Brain, 240x240 px, Field of view 240x240 mm
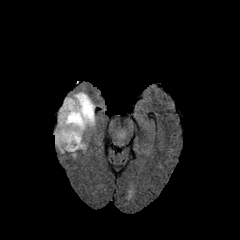
FLAIR MR image.
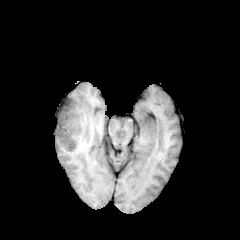
T1-weighted MR of the same slice.
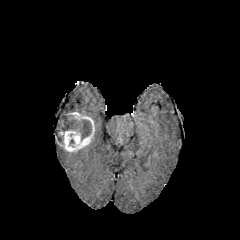
Post-contrast T1-weighted magnetic resonance of the same slice.
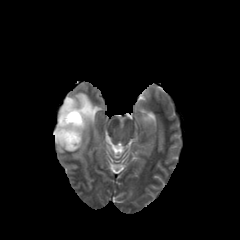
T2-weighted magnetic resonance.
2 non-enhancing tumor core regions appear at [x1=58, y1=101, x2=91, y2=140], [x1=54, y1=129, x2=63, y2=143]. The enhancing tumor is at [x1=56, y1=116, x2=94, y2=151]. 3 edema regions are located at [x1=58, y1=91, x2=96, y2=129], [x1=55, y1=139, x2=66, y2=153], [x1=71, y1=144, x2=88, y2=158].